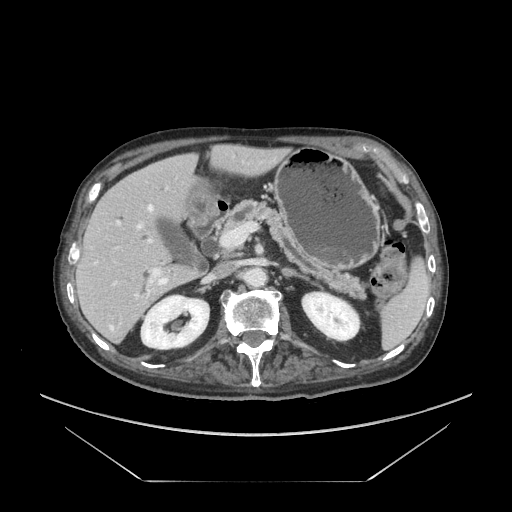

CT slice

pancreas:
  - (223,201,364,298)